Computed tomography; Slice index 66

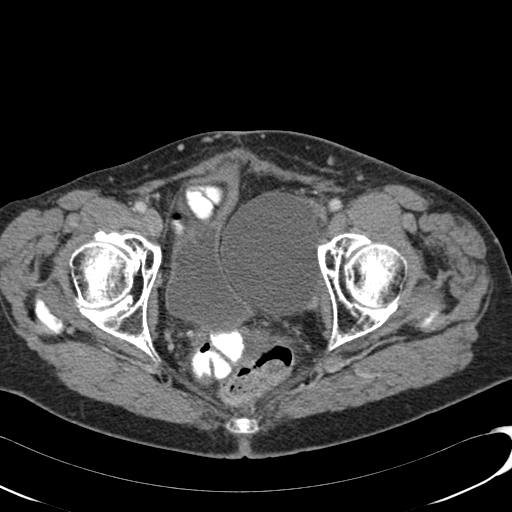 <segmentation>
  <urinary_bladder>(x1=165, y1=166, x2=262, y2=330)</urinary_bladder>
</segmentation>